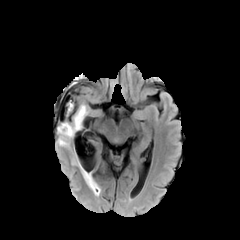
FLAIR MR.
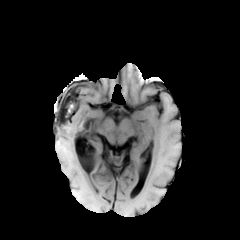
T1-weighted MR image.
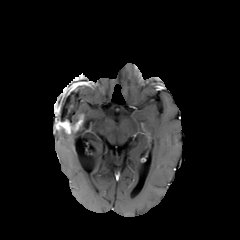
Post-contrast T1-weighted MRI.
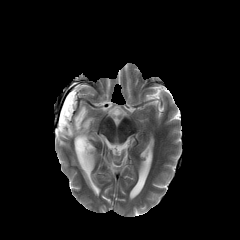
T2-weighted MRI of the same slice.
The enhancing tumor appears at 56 115 82 133. 3 edema regions are bounded by 66 100 88 121, 57 130 75 147, 76 160 100 195.